CT slice, Abdomen, 512x512 px, Slice 50/95
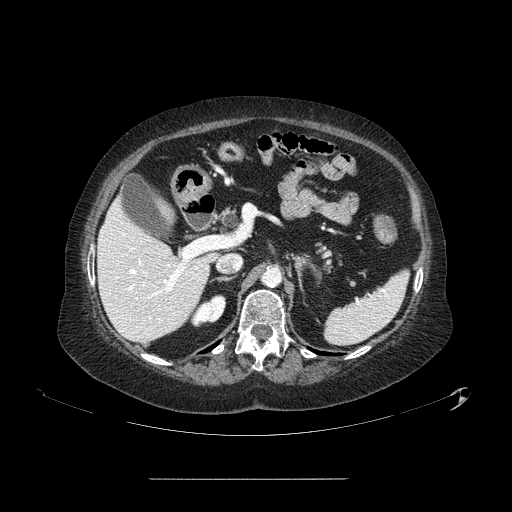
pancreas:
  - box(222, 211, 239, 228)